Slice 64/155, Brain
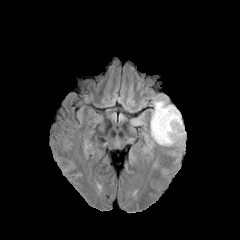
FLAIR magnetic resonance.
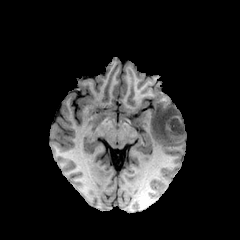
T1-weighted MR image.
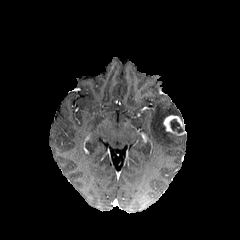
Post-contrast T1-weighted MR image of the same slice.
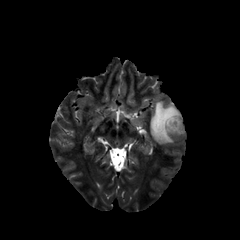
T2-weighted MRI.
The non-enhancing tumor core is bounded by (170, 118, 184, 133). The enhancing tumor lies within (163, 115, 185, 135). The edema is bounded by (150, 100, 180, 144).